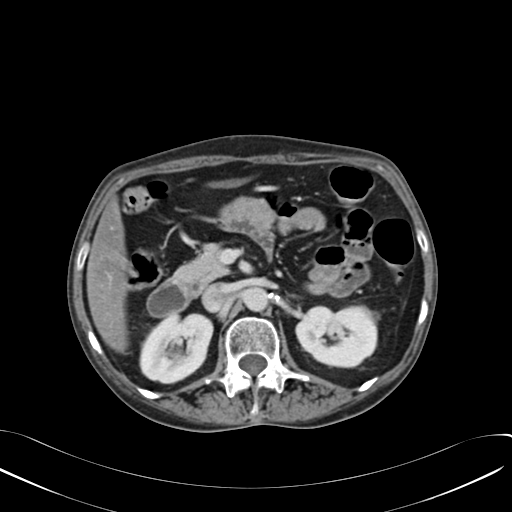 CT image, Image size 512x512
2 kidney regions are bounded by region(141, 315, 211, 382); region(297, 308, 375, 365). 2 liver regions are located at region(209, 178, 246, 186); region(88, 197, 127, 350).